512x512. CT scan slice. Slice 383 of 630. 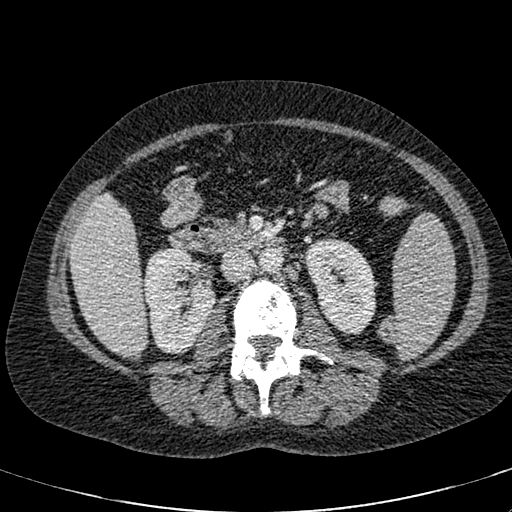
liver:
  - (70, 195, 145, 356)
kidney:
  - (144, 246, 214, 353)
  - (306, 240, 375, 333)